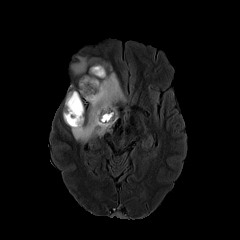
FLAIR MR.
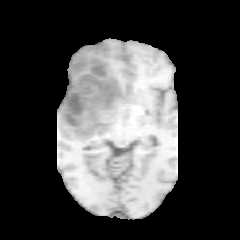
T1-weighted MRI.
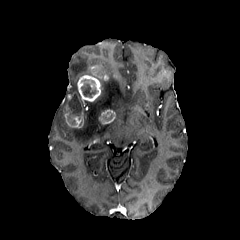
Post-contrast T1-weighted MR.
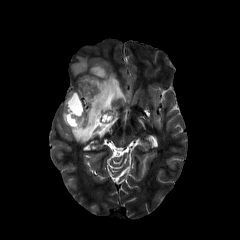
T2-weighted MR image.
Annotated regions:
- edema: 66 84 77 98, 71 56 126 143
- enhancing tumor: 64 93 84 127, 91 64 104 78, 99 108 116 124, 78 75 102 101
- non-enhancing tumor core: 80 78 98 98, 68 93 81 112